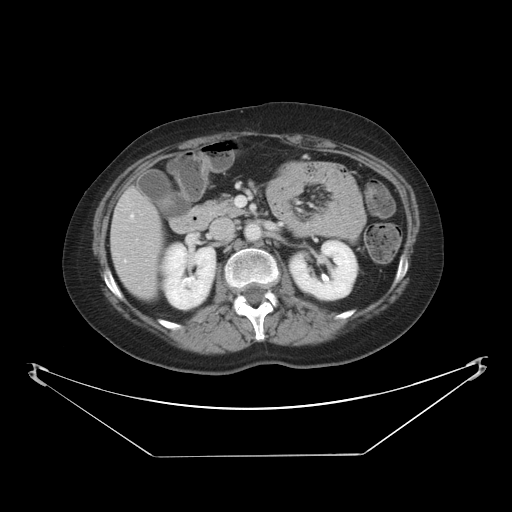

CT image. Liver.

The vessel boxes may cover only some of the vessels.
Hepatic vessel — 124 259 126 261, 131 214 133 216.